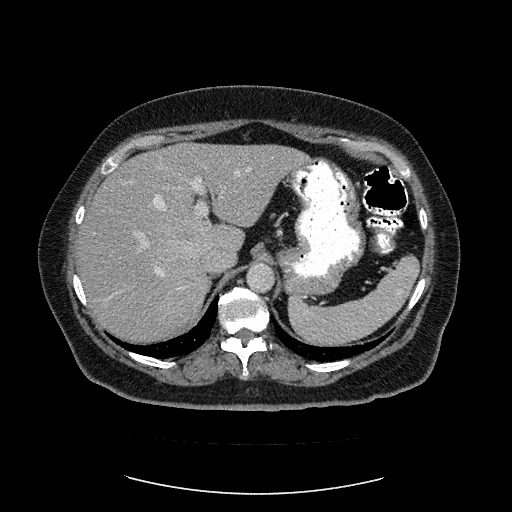
Liver; CT scan slice
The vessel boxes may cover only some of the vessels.
Hepatic vessel = bbox=[154, 195, 165, 208]; bbox=[133, 231, 148, 251]; bbox=[180, 287, 184, 289]; bbox=[129, 180, 133, 181]; bbox=[185, 176, 204, 193]; bbox=[157, 166, 162, 168]; bbox=[108, 293, 116, 298]; bbox=[207, 221, 208, 222]; bbox=[196, 202, 207, 215]; bbox=[223, 189, 224, 191]; bbox=[247, 168, 250, 170]; bbox=[155, 268, 163, 275]; bbox=[235, 170, 240, 175]; bbox=[297, 171, 299, 173].